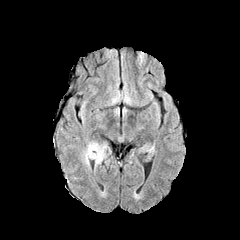
FLAIR MR.
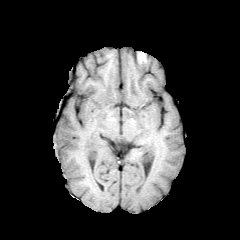
T1-weighted MR image.
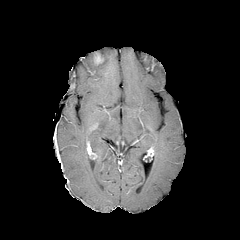
Post-contrast T1-weighted MRI of the same slice.
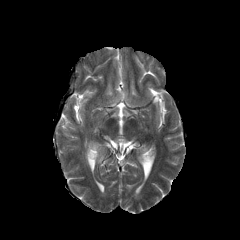
T2-weighted magnetic resonance.
Head.
edema:
  - 80, 147, 91, 171
  - 90, 140, 110, 172